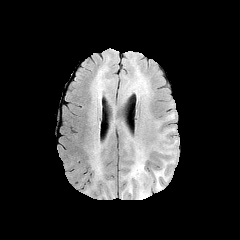
FLAIR magnetic resonance.
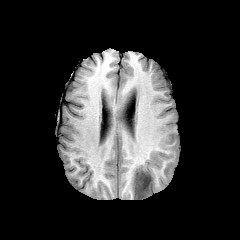
T1-weighted MRI of the same slice.
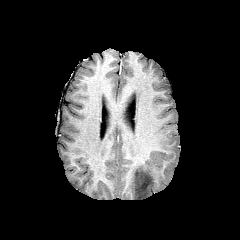
Post-contrast T1-weighted MRI.
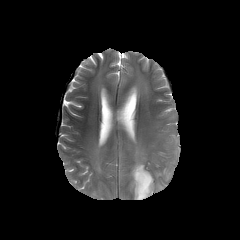
T2-weighted MRI.
Head, 240x240 px
3 edema regions appear at bbox=[154, 168, 168, 189]; bbox=[90, 148, 101, 174]; bbox=[126, 148, 151, 198]. The non-enhancing tumor core appears at bbox=[134, 169, 151, 196].